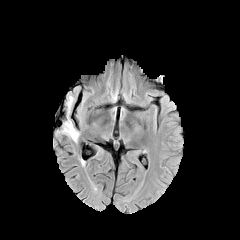
FLAIR MR image.
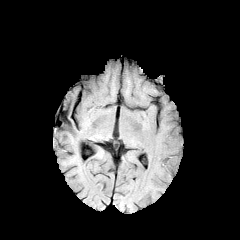
Same slice, T1-weighted MR.
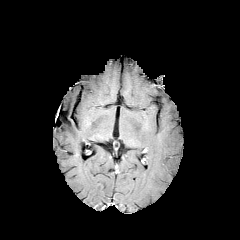
Same slice, post-contrast T1-weighted magnetic resonance.
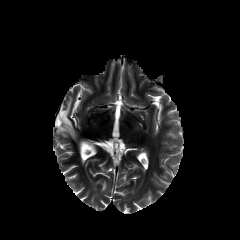
T2-weighted MR of the same slice.
<segmentation>
  <edema><bbox>66, 96, 74, 114</bbox>, <bbox>57, 118, 79, 142</bbox></edema>
</segmentation>